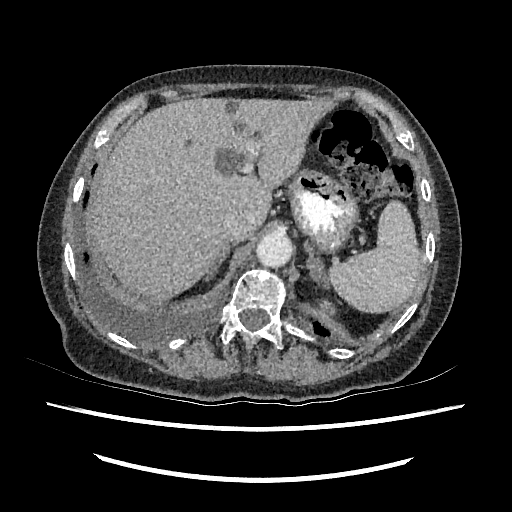 CT image

Annotated regions:
* focal liver lesion: [x1=224, y1=99, x2=238, y2=113], [x1=140, y1=187, x2=151, y2=194], [x1=233, y1=123, x2=242, y2=132], [x1=251, y1=131, x2=261, y2=140], [x1=216, y1=148, x2=246, y2=174]
* liver: [x1=94, y1=99, x2=331, y2=298]